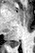 Magnetic resonance
<segmentation>
  <posterior_hippocampus>(11,41,20,45)</posterior_hippocampus>
</segmentation>